CT image

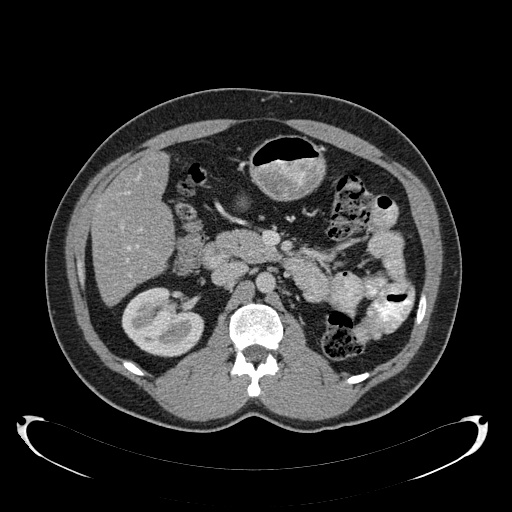 {"liver": ["92 153 174 304"], "kidney": ["122 288 203 356"]}